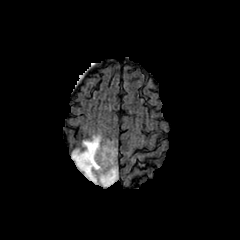
FLAIR magnetic resonance.
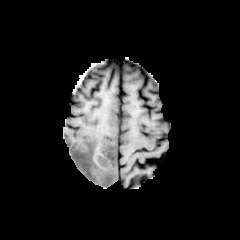
T1-weighted MR image.
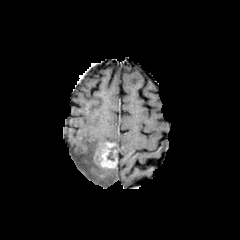
Post-contrast T1-weighted MRI.
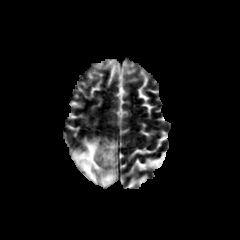
T2-weighted MR of the same slice.
The enhancing tumor lies within [95, 141, 117, 174]. The edema lies within [71, 135, 118, 186].